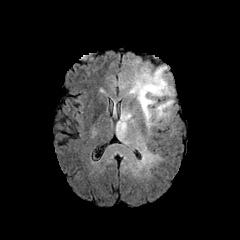
FLAIR MRI.
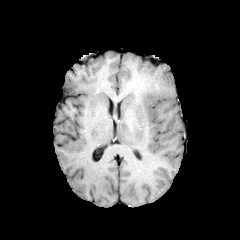
Same slice, T1-weighted MR.
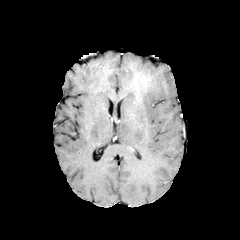
Same slice, post-contrast T1-weighted magnetic resonance.
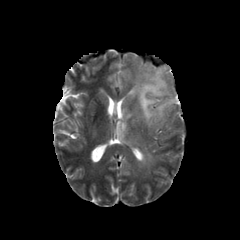
Same slice, T2-weighted MR image.
Edema at (left=129, top=66, right=174, bottom=126), (left=116, top=110, right=132, bottom=137).
Non-enhancing tumor core at (left=130, top=72, right=156, bottom=103).